Slice 75/155
FLAIR magnetic resonance.
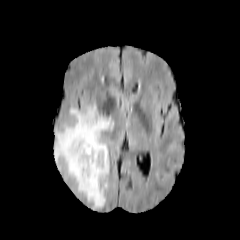
T1-weighted MRI.
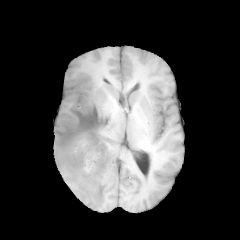
Post-contrast T1-weighted MR.
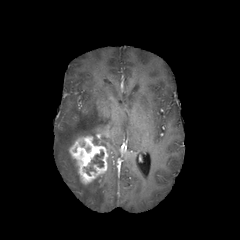
T2-weighted magnetic resonance.
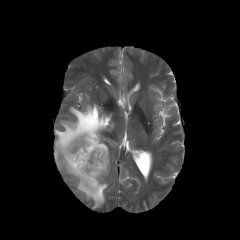
{
  "non-enhancing_tumor_core": [
    "<box>83,149,104,175</box>"
  ],
  "edema": [
    "<box>53,102,113,208</box>"
  ],
  "enhancing_tumor": [
    "<box>69,136,108,184</box>"
  ]
}